FLAIR MR image.
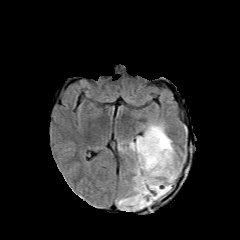
T1-weighted magnetic resonance.
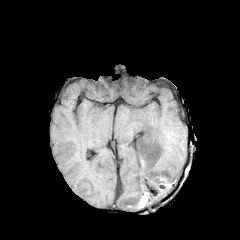
Post-contrast T1-weighted MR image.
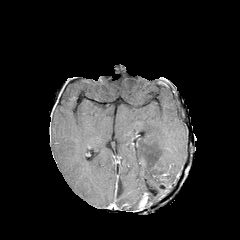
T2-weighted MRI.
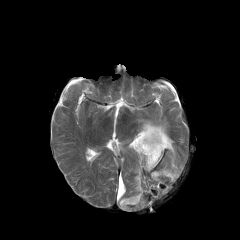
240x240 px | Brain
* edema: l=117, t=121, r=180, b=211
* non-enhancing tumor core: l=130, t=131, r=144, b=149